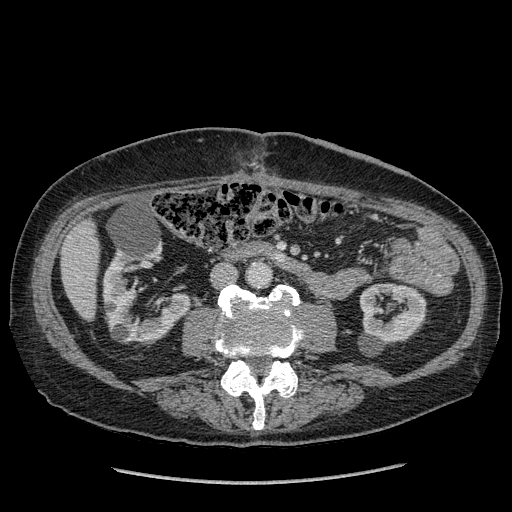

Abdomen. CT slice. kidney: (left=360, top=284, right=425, bottom=344), (left=127, top=294, right=189, bottom=341), (left=103, top=251, right=134, bottom=327) | liver: (left=61, top=219, right=99, bottom=320)